Medial temporal lobe, MRI

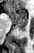 Posterior hippocampus: l=15, t=23, r=26, b=29.
Anterior hippocampus: l=7, t=7, r=26, b=24.